Slice index 58; 240x240; Brain
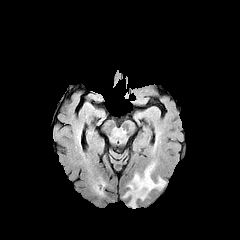
FLAIR MR.
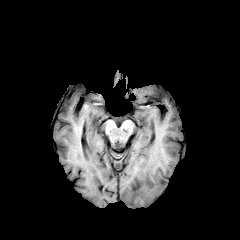
T1-weighted MRI of the same slice.
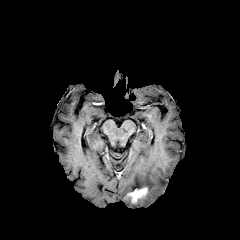
Post-contrast T1-weighted MR.
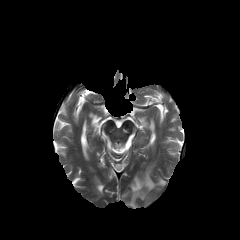
T2-weighted magnetic resonance.
Enhancing tumor — (x1=124, y1=187, x2=147, y2=203).
Edema — (x1=127, y1=162, x2=165, y2=193).